CT scan slice | Abdomen 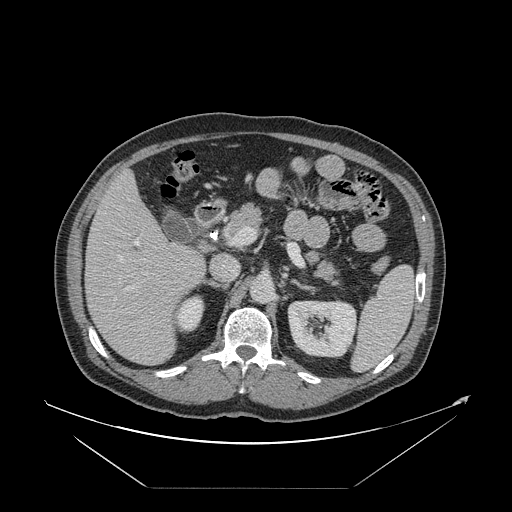 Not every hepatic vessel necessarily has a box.
Hepatic vessel: bounding box x1=142, y1=273, x2=147, y2=274; x1=135, y1=239, x2=138, y2=245; x1=232, y1=234, x2=236, y2=244; x1=118, y1=257, x2=122, y2=261; x1=124, y1=287, x2=132, y2=290.